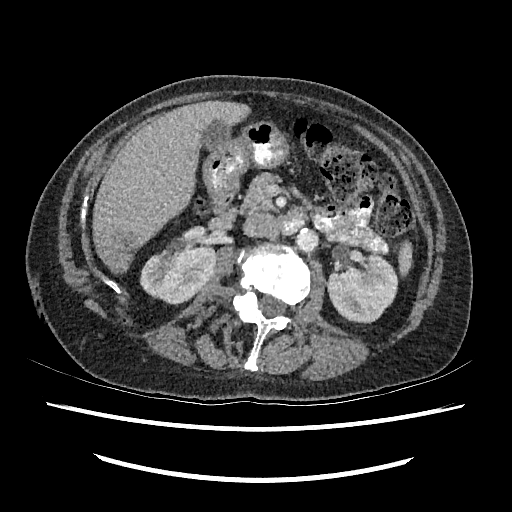 CT image
<segmentation>
  <liver_lesion>[x1=110, y1=229, x2=137, y2=255]</liver_lesion>
  <kidney>[x1=141, y1=245, x2=216, y2=303], [x1=328, y1=254, x2=397, y2=322]</kidney>
  <liver>[x1=93, y1=101, x2=249, y2=272]</liver>
</segmentation>